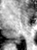

MRI
Annotated regions:
• posterior hippocampus: box(13, 40, 20, 43)